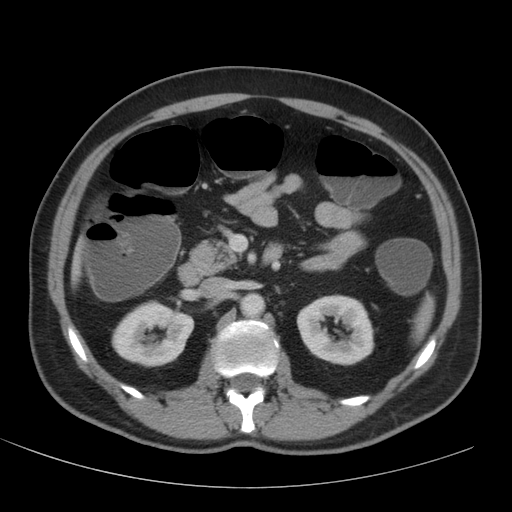
CT image
kidney: bbox=[112, 301, 193, 365]; bbox=[297, 296, 373, 364] | liver: bbox=[73, 253, 79, 274]